Field of view 400x400 mm. CT.
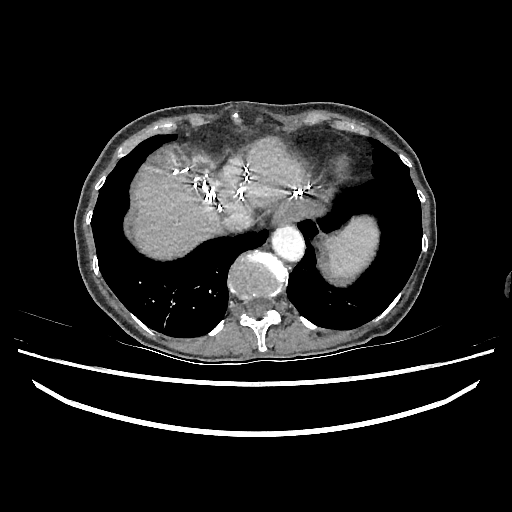

3 liver regions appear at box=[246, 139, 303, 207]; box=[217, 157, 244, 213]; box=[134, 152, 222, 258].